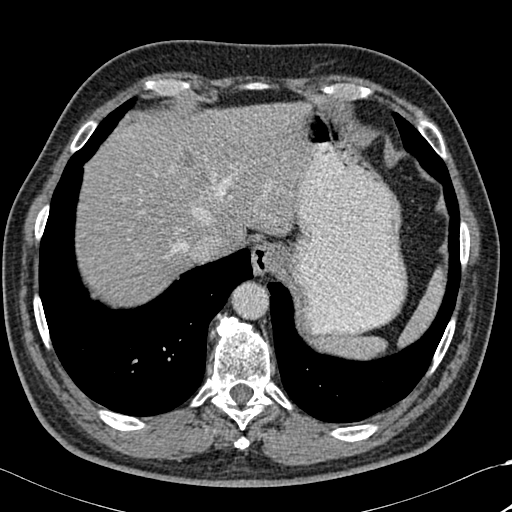

Image size 512x512. Computed tomography.
2 focal liver lesion regions appear at l=179, t=149, r=194, b=167; l=195, t=172, r=209, b=186. 13 bone regions appear at l=419, t=120, r=445, b=157; l=332, t=425, r=376, b=441; l=35, t=206, r=48, b=238; l=34, t=297, r=48, b=345; l=146, t=80, r=182, b=93; l=433, t=320, r=454, b=369; l=71, t=121, r=95, b=151; l=100, t=411, r=143, b=430; l=466, t=225, r=469, b=262; l=344, t=86, r=370, b=96; l=460, t=223, r=464, b=264; l=192, t=317, r=290, b=429; l=236, t=438, r=248, b=448. 3 lung regions are bounded by l=39, t=97, r=253, b=416; l=267, t=112, r=460, b=422; l=257, t=251, r=263, b=264. The liver appears at l=76, t=104, r=309, b=303.